FLAIR MRI.
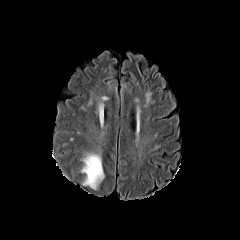
T1-weighted magnetic resonance.
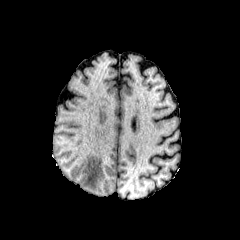
Post-contrast T1-weighted MRI.
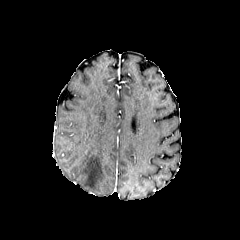
T2-weighted MR.
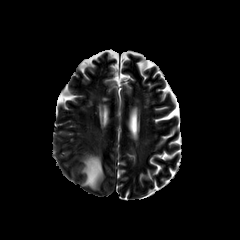
240x240 px
edema: [81, 154, 103, 189]